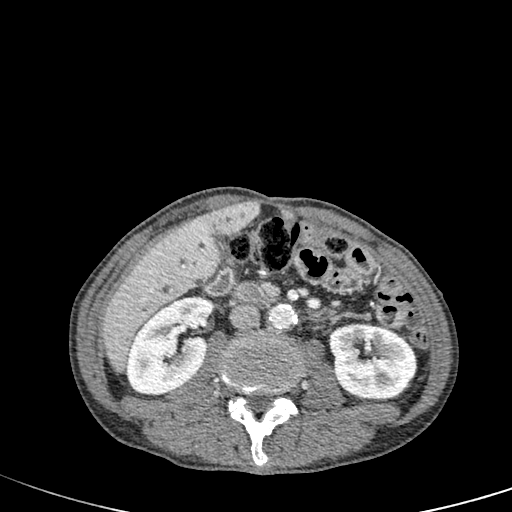
CT slice

2 kidney regions are bounded by [127, 297, 212, 394], [330, 325, 415, 398]. The liver lesion appears at [212, 202, 258, 235]. The liver is at [103, 211, 222, 373].